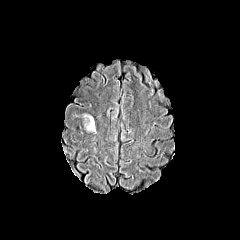
FLAIR MR.
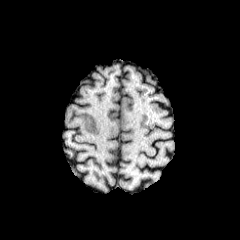
T1-weighted MR image.
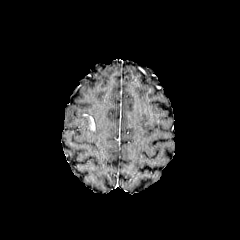
Post-contrast T1-weighted MRI.
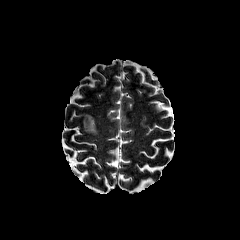
T2-weighted MR image.
Brain.
Edema — region(83, 119, 97, 134).
Non-enhancing tumor core — region(83, 113, 94, 130).